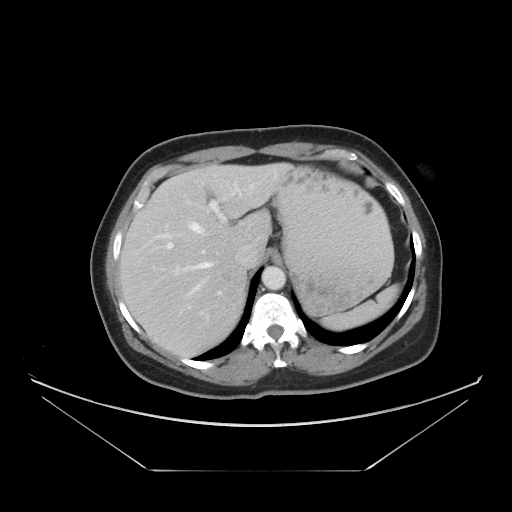
CT scan slice | Image size 512x512

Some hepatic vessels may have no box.
4 hepatic vessel regions appear at <box>167,243,172,248</box>, <box>212,204,213,206</box>, <box>205,264,207,265</box>, <box>183,200,209,212</box>.